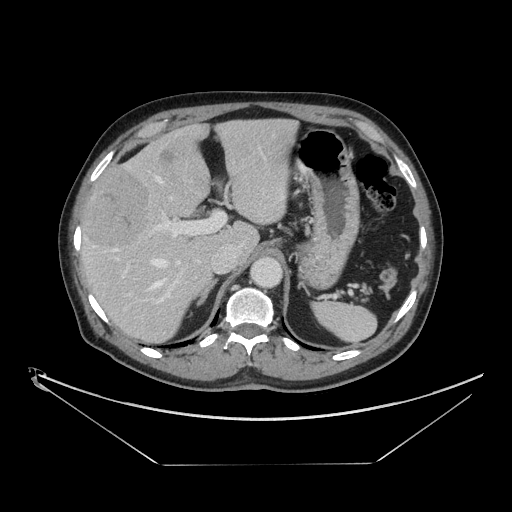

512x512, Liver, Computed tomography
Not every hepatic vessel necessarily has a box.
Annotated regions:
• hepatic vessel: 128 294 130 295, 177 261 179 263, 170 197 172 199, 156 177 162 182, 153 259 167 267, 113 249 116 251, 156 297 163 302, 155 215 176 236, 151 278 165 287, 115 258 117 259, 164 293 170 296
• liver tumor: 82 166 150 248